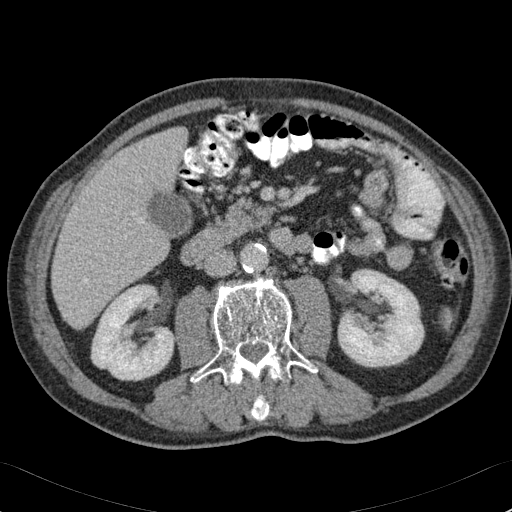

Liver | CT scan slice
Kidney at box=[338, 269, 423, 366]; box=[92, 285, 173, 379].
Liver at box=[52, 128, 186, 328].